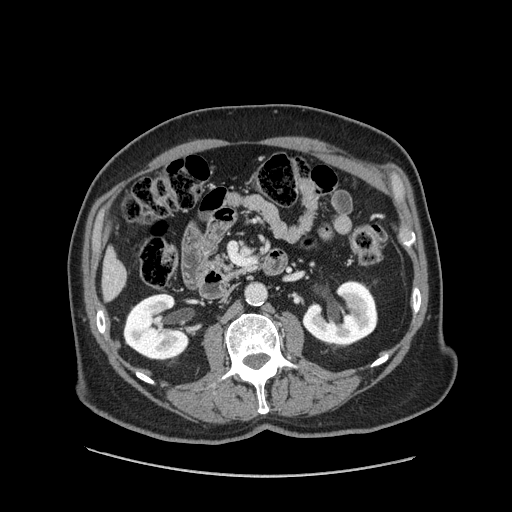 Computed tomography
pancreas:
  - <box>212,257,243,275</box>